FLAIR MRI.
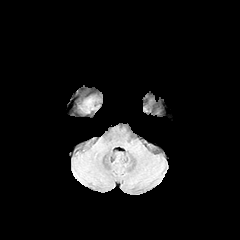
T1-weighted magnetic resonance.
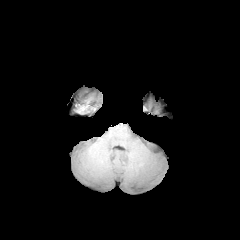
Post-contrast T1-weighted magnetic resonance.
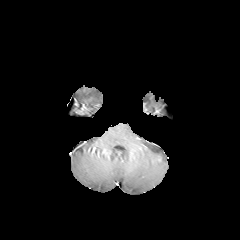
T2-weighted magnetic resonance.
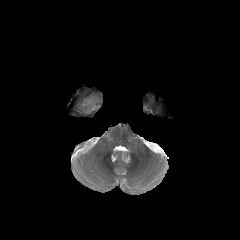
Edema: bbox=[80, 100, 91, 111].